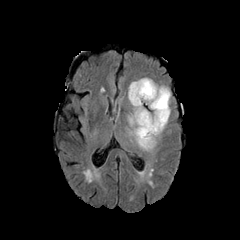
FLAIR MR image.
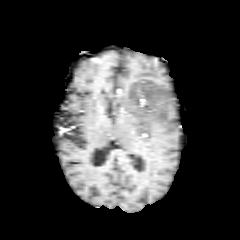
T1-weighted MR.
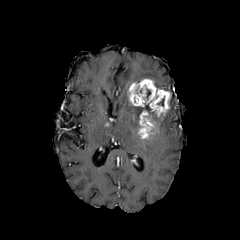
Post-contrast T1-weighted MR.
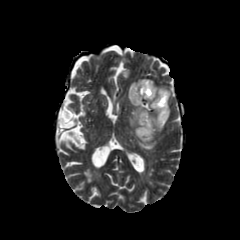
T2-weighted MRI.
Head
Non-enhancing tumor core at x1=135 y1=90 x2=164 y2=124.
Enhancing tumor at x1=139 y1=112 x2=152 y2=138, x1=129 y1=79 x2=170 y2=117.
Edema at x1=153 y1=81 x2=170 y2=94, x1=127 y1=78 x2=170 y2=151.